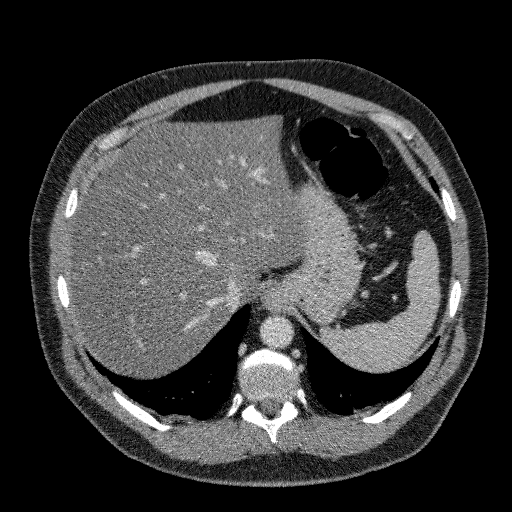

CT scan slice; Image size 512x512; Abdomen
Liver at <box>64,115,306,376</box>.